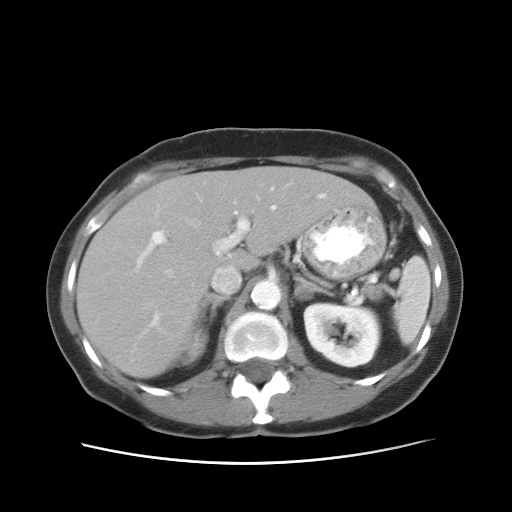
CT image
Annotated regions:
- spleen: box(396, 256, 430, 342)